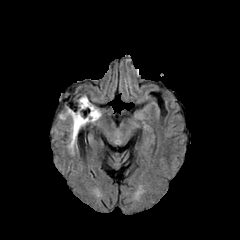
FLAIR MR.
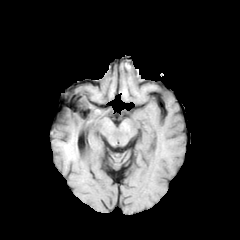
T1-weighted MR image.
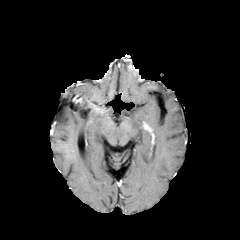
Post-contrast T1-weighted MR.
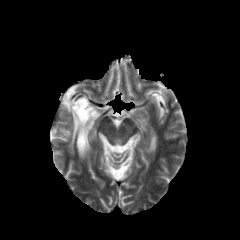
Same slice, T2-weighted MRI.
Image size 240x240 | Head
* edema: {"x1": 60, "y1": 106, "x2": 101, "y2": 150}
* non-enhancing tumor core: {"x1": 72, "y1": 95, "x2": 98, "y2": 115}, {"x1": 76, "y1": 111, "x2": 87, "y2": 126}